CT scan slice; Abdomen 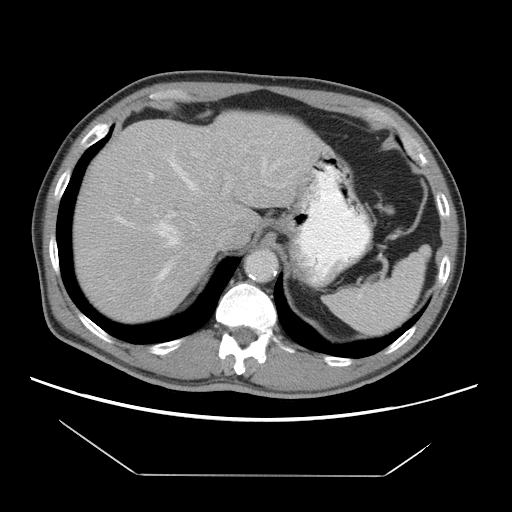
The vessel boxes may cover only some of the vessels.
Liver tumor — (206, 136, 233, 158).
Top 15 of 18 hepatic vessel regions — (156, 262, 172, 280), (154, 211, 179, 246), (146, 172, 153, 181), (197, 193, 202, 196), (135, 198, 139, 202), (288, 135, 290, 138), (226, 189, 228, 191), (265, 182, 285, 187), (168, 154, 196, 189), (261, 157, 286, 174), (242, 149, 246, 151), (226, 175, 228, 178), (305, 157, 307, 159), (154, 287, 157, 289), (114, 215, 133, 227).